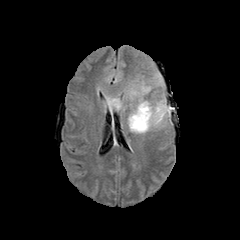
FLAIR MR.
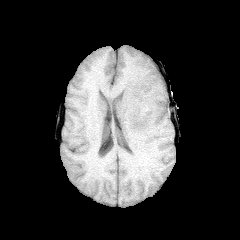
T1-weighted magnetic resonance.
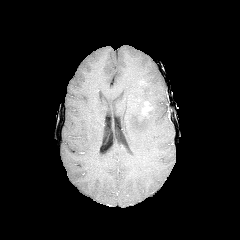
Post-contrast T1-weighted magnetic resonance.
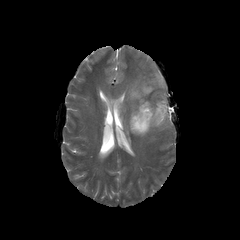
Same slice, T2-weighted MR image.
Brain.
{
  "edema": [
    "117 100 127 117",
    "103 95 119 109",
    "123 82 168 135"
  ],
  "non-enhancing_tumor_core": [
    "161 102 169 115",
    "108 99 119 109",
    "133 95 157 121"
  ],
  "enhancing_tumor": [
    "142 101 152 115"
  ]
}